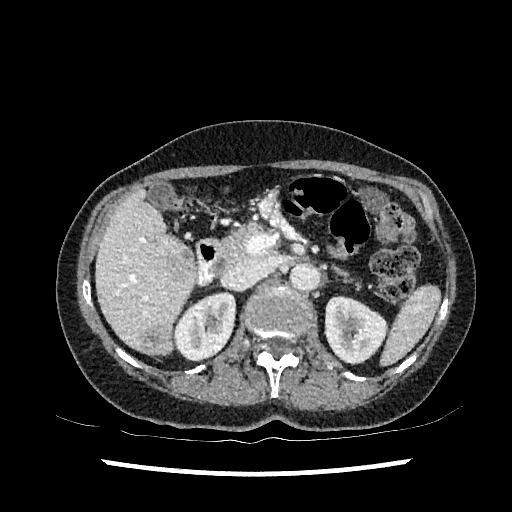 CT image

<segmentation>
  <kidney>(left=326, top=297, right=385, bottom=362), (left=175, top=293, right=234, bottom=359)</kidney>
  <liver_lesion>(left=142, top=326, right=171, bottom=352), (left=168, top=251, right=192, bottom=280)</liver_lesion>
  <liver>(left=96, top=188, right=196, bottom=354)</liver>
</segmentation>